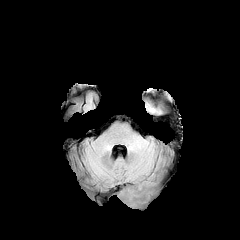
FLAIR MRI.
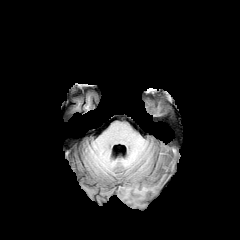
T1-weighted magnetic resonance of the same slice.
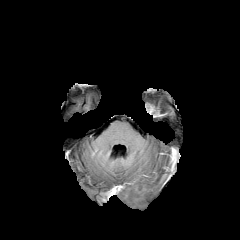
Post-contrast T1-weighted magnetic resonance.
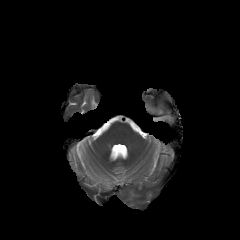
T2-weighted magnetic resonance.
240x240 px | Brain
Segmented structures:
- edema: bbox=[147, 104, 159, 114]